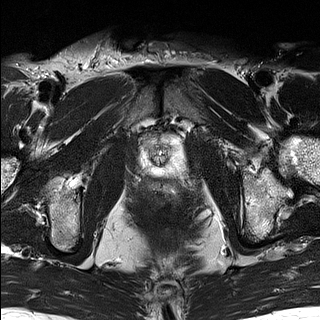
T2-weighted MR.
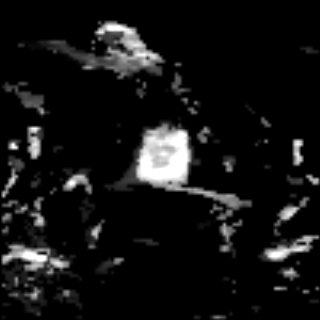
Same slice, ADC MR image.
320x320, Prostate
Prostate transition zone: left=145, top=135, right=174, bottom=165.
Prostate peripheral zone: left=138, top=135, right=190, bottom=180.